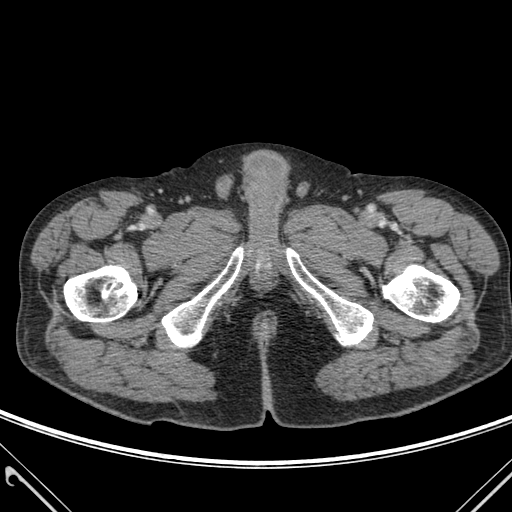

512x512, CT image
{"bone": ["286,248,373,345", "162,247,242,346", "64,265,137,321", "383,265,459,322"]}